Slice 598/685. Liver. CT slice.

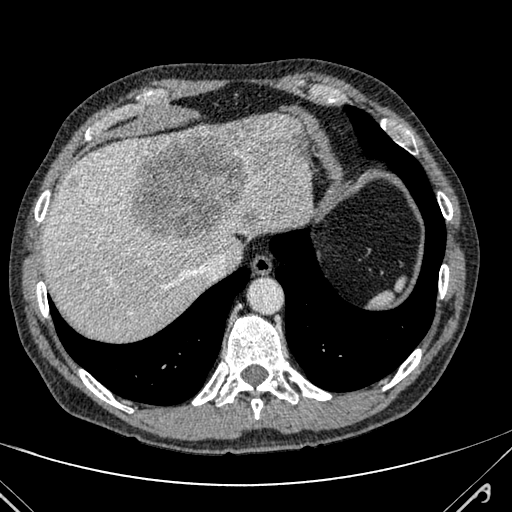
- hepatic lesion: 241, 211, 259, 226; 69, 177, 76, 186; 132, 133, 246, 246
- liver: 44, 115, 312, 339